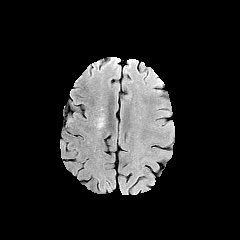
FLAIR MR image.
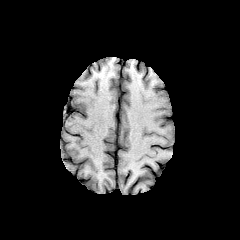
Same slice, T1-weighted magnetic resonance.
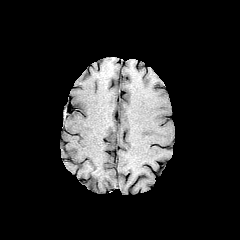
Same slice, post-contrast T1-weighted magnetic resonance.
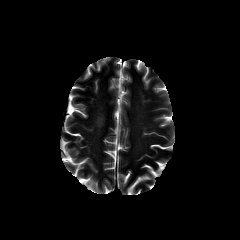
Same slice, T2-weighted MR.
Head. 240x240.
edema: (97,115,104,127)